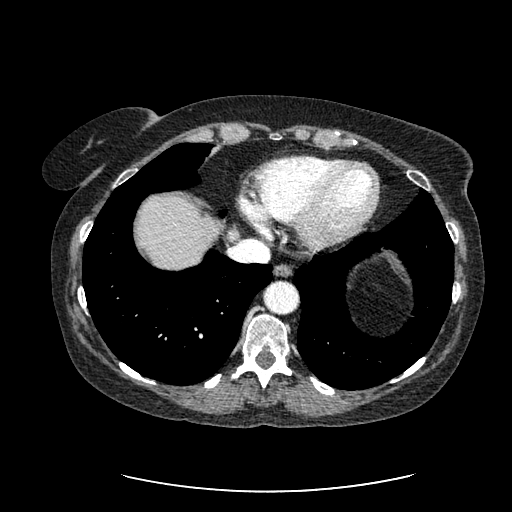 CT slice | Image size 512x512 | Liver
Liver: x1=136 y1=196 x2=240 y2=269.